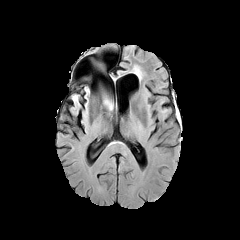
FLAIR MRI.
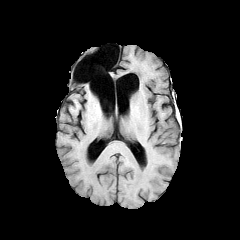
Same slice, T1-weighted MRI.
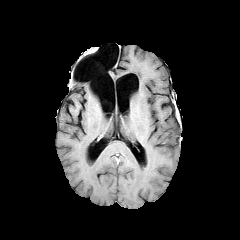
Post-contrast T1-weighted MR of the same slice.
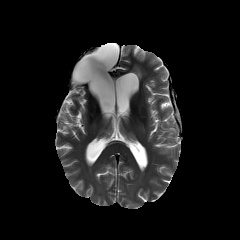
T2-weighted MR of the same slice.
Non-enhancing tumor core = [x1=86, y1=48, x2=98, y2=54].